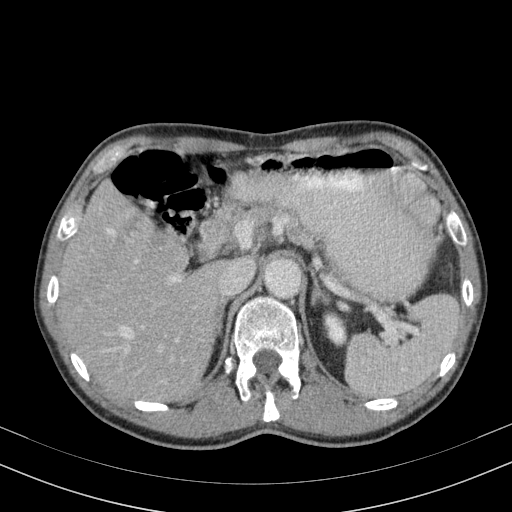

Computed tomography

2 liver regions are located at (x1=239, y1=242, x2=250, y2=250), (x1=58, y1=178, x2=255, y2=404). The kidney lies within (x1=328, y1=319, x2=342, y2=339).